Slice index 103. 240x240.
FLAIR MRI.
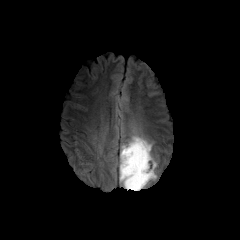
T1-weighted MR.
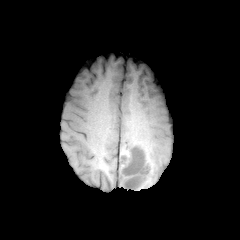
Post-contrast T1-weighted MRI.
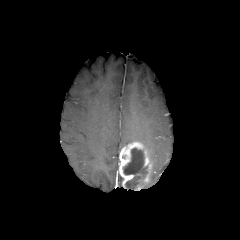
T2-weighted magnetic resonance.
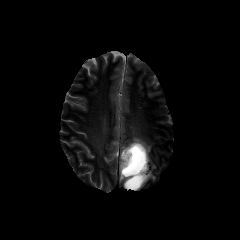
Enhancing tumor at x1=119, y1=142, x2=151, y2=188.
Edema at x1=120, y1=131, x2=157, y2=180.
Non-enhancing tumor core at x1=123, y1=148, x2=147, y2=189.